Slice 90 of 155 | Head
FLAIR MR.
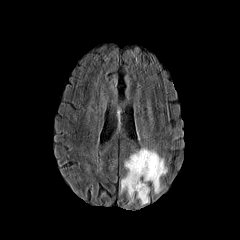
T1-weighted MR.
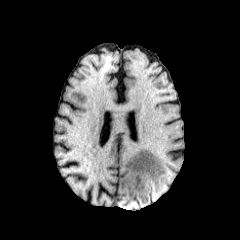
Post-contrast T1-weighted MRI.
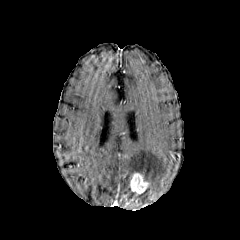
T2-weighted MR image.
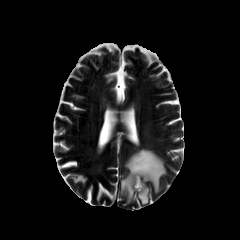
Segmented structures:
* edema: bbox(119, 148, 167, 206)
* enhancing tumor: bbox(130, 173, 148, 194)